FLAIR MR image.
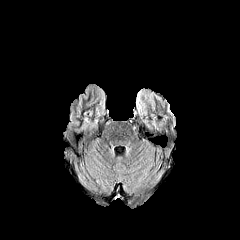
T1-weighted magnetic resonance.
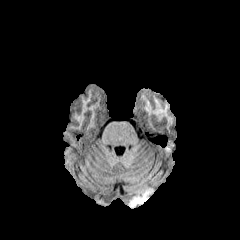
Post-contrast T1-weighted MRI.
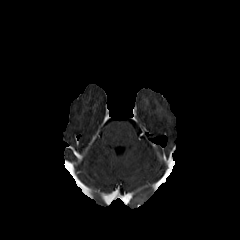
T2-weighted MR.
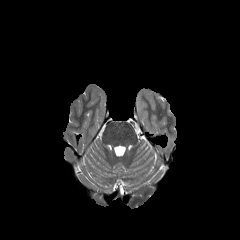
240x240
Annotated regions:
* edema: [136, 89, 149, 126]